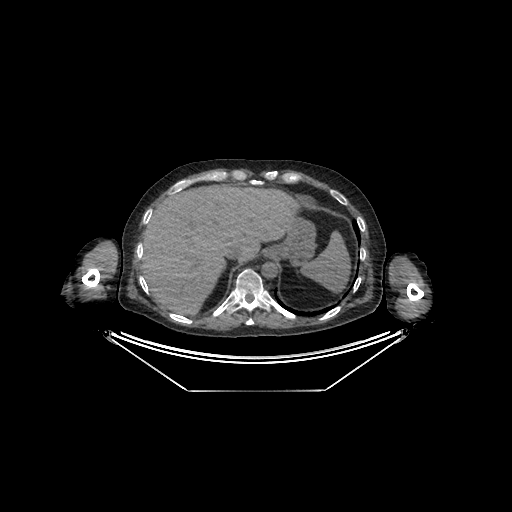
512x512 px. Abdomen. CT image. The liver appears at (136, 183, 298, 315).